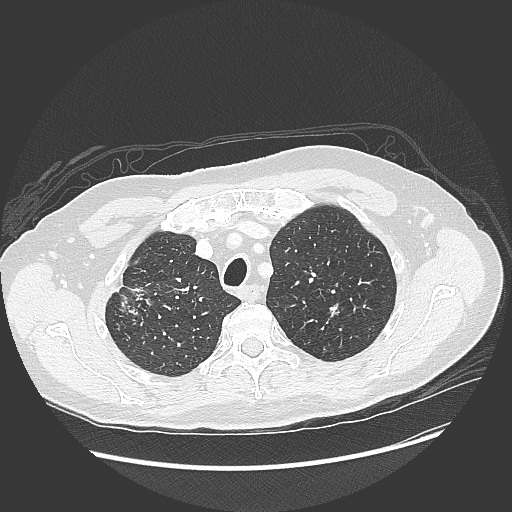
Thorax | CT scan slice

• lung tumor: <bbox>118, 285, 155, 319</bbox>